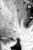 MR image
Posterior hippocampus — x1=9 y1=41 x2=16 y2=41.